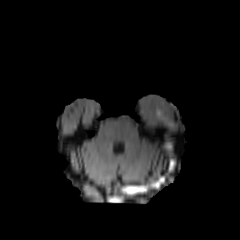
FLAIR MRI.
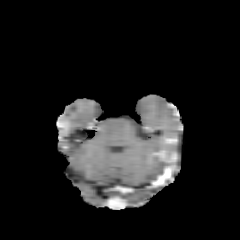
Same slice, T1-weighted MR image.
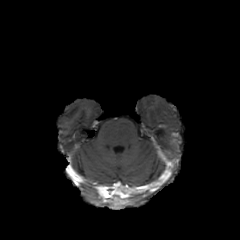
Same slice, post-contrast T1-weighted magnetic resonance.
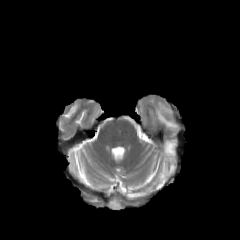
T2-weighted MR image.
Brain.
Segmented structures:
* edema: l=156, t=107, r=177, b=129; l=164, t=139, r=179, b=154